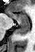
MR

Posterior hippocampus = bbox(16, 20, 29, 34).
Anterior hippocampus = bbox(7, 11, 28, 20).